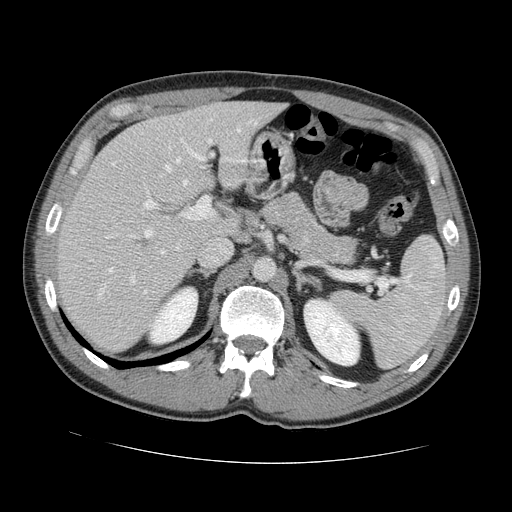
CT image; Liver

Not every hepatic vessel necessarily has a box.
Liver tumor: region(135, 240, 150, 247).
Principal 15 of 24 hepatic vessel regions: region(131, 272, 134, 283); region(208, 139, 211, 143); region(107, 268, 113, 271); region(146, 190, 149, 199); region(128, 234, 135, 237); region(180, 138, 184, 143); region(175, 158, 180, 162); region(186, 147, 203, 159); region(237, 124, 239, 131); region(105, 235, 111, 238); region(247, 120, 256, 125); region(183, 180, 186, 184); region(166, 165, 170, 171); region(97, 288, 104, 297); region(144, 230, 151, 236).